Abdomen | 512x512 | Slice index 573 | CT 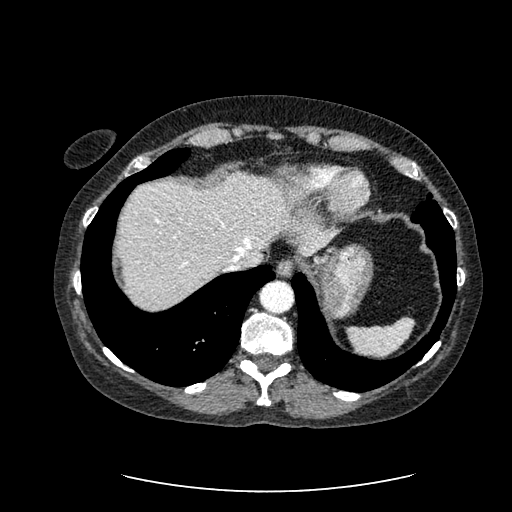

The liver is at 120:171:342:309.